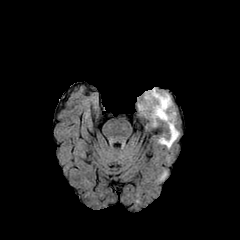
FLAIR MRI.
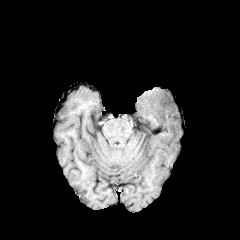
T1-weighted magnetic resonance.
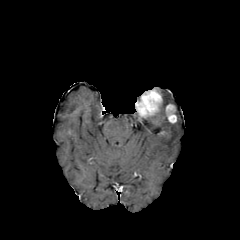
Post-contrast T1-weighted MR image of the same slice.
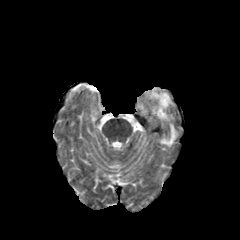
T2-weighted MRI of the same slice.
Image size 240x240
2 enhancing tumor regions are bounded by left=136, top=88, right=162, bottom=117; left=165, top=104, right=176, bottom=123. The edema lies within left=155, top=92, right=178, bottom=148.